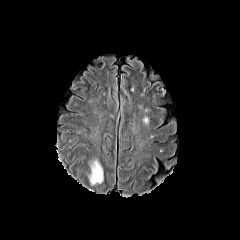
FLAIR MR.
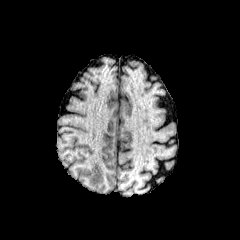
T1-weighted MR.
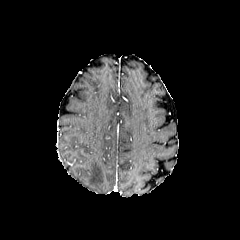
Same slice, post-contrast T1-weighted MR image.
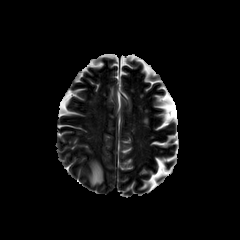
T2-weighted MR image.
Image size 240x240.
<segmentation>
  <edema>90 161 102 184</edema>
</segmentation>